Brain; 240x240
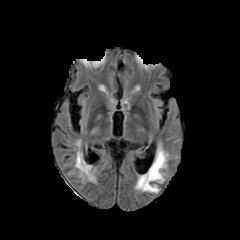
FLAIR magnetic resonance.
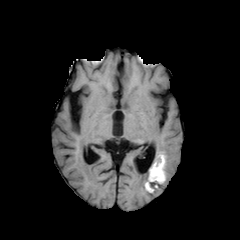
T1-weighted MRI.
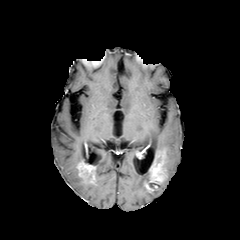
Post-contrast T1-weighted MR image of the same slice.
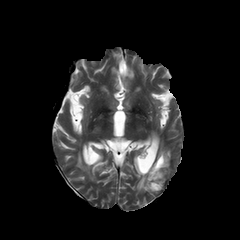
T2-weighted magnetic resonance of the same slice.
<segmentation>
  <edema>[x1=82, y1=168, x2=96, y2=181], [x1=158, y1=149, x2=169, y2=181], [x1=135, y1=172, x2=160, y2=193], [x1=75, y1=151, x2=86, y2=166]</edema>
  <enhancing_tumor>[x1=80, y1=162, x2=93, y2=171], [x1=150, y1=162, x2=162, y2=179]</enhancing_tumor>
  <non-enhancing_tumor_core>[x1=145, y1=151, x2=165, y2=191]</non-enhancing_tumor_core>
</segmentation>